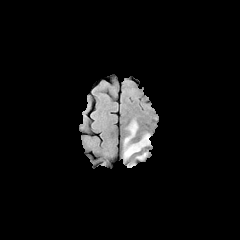
FLAIR MR image.
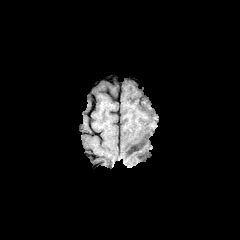
T1-weighted MR image of the same slice.
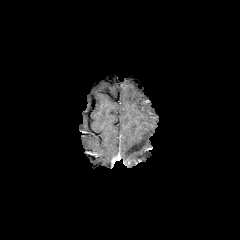
Post-contrast T1-weighted magnetic resonance of the same slice.
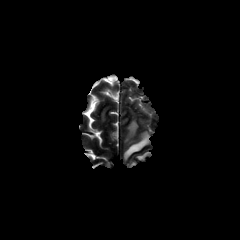
T2-weighted MRI of the same slice.
Image size 240x240
* edema: rect(130, 122, 136, 134); rect(124, 134, 150, 158)